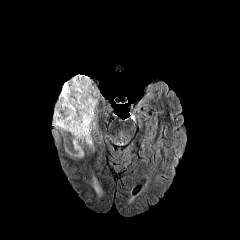
FLAIR MR image.
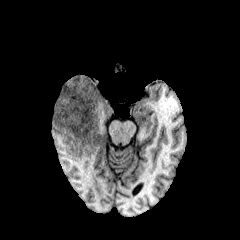
T1-weighted magnetic resonance.
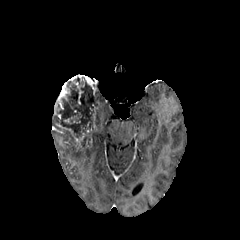
Post-contrast T1-weighted magnetic resonance.
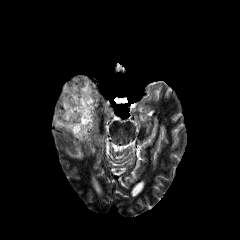
T2-weighted MR.
non-enhancing_tumor_core:
  - [52, 76, 101, 149]
edema:
  - [92, 177, 101, 193]
enhancing_tumor:
  - [69, 74, 97, 94]
  - [53, 82, 69, 115]
  - [74, 130, 89, 147]
  - [56, 123, 73, 136]